CT image; Abdomen; Slice 48 of 117
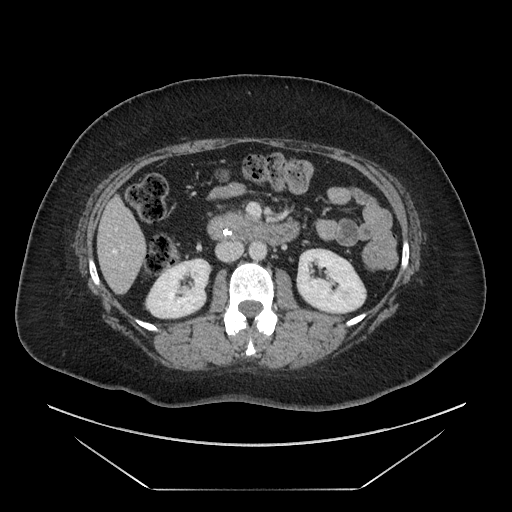
pancreas:
  - x1=230, y1=213, x2=254, y2=226